FLAIR MR.
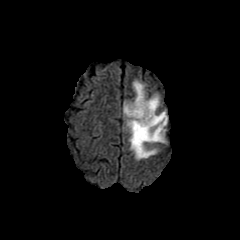
T1-weighted MR.
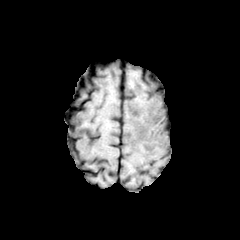
Post-contrast T1-weighted magnetic resonance.
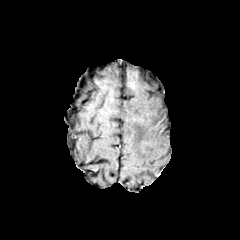
T2-weighted MR image.
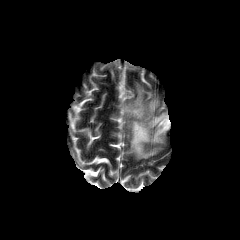
240x240 px
Annotated regions:
- edema: (x1=122, y1=81, x2=167, y2=159)